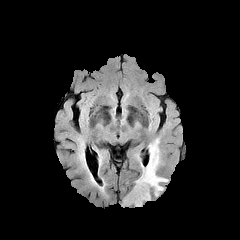
FLAIR magnetic resonance.
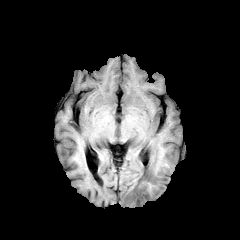
T1-weighted MR image.
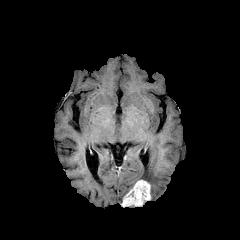
Post-contrast T1-weighted magnetic resonance.
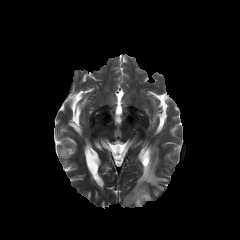
Same slice, T2-weighted MR.
Brain
{
  "enhancing_tumor": [
    "box(121, 179, 151, 206)"
  ],
  "edema": [
    "box(139, 138, 168, 196)"
  ]
}